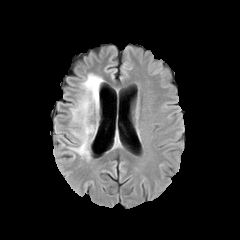
FLAIR MRI.
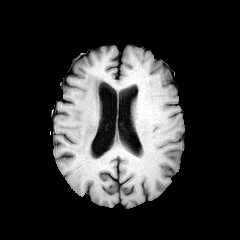
T1-weighted magnetic resonance of the same slice.
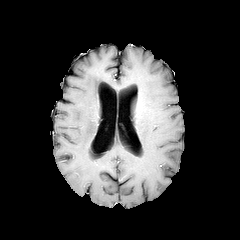
Post-contrast T1-weighted MR image.
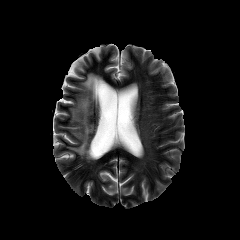
Same slice, T2-weighted magnetic resonance.
The edema is at [70, 73, 103, 159].